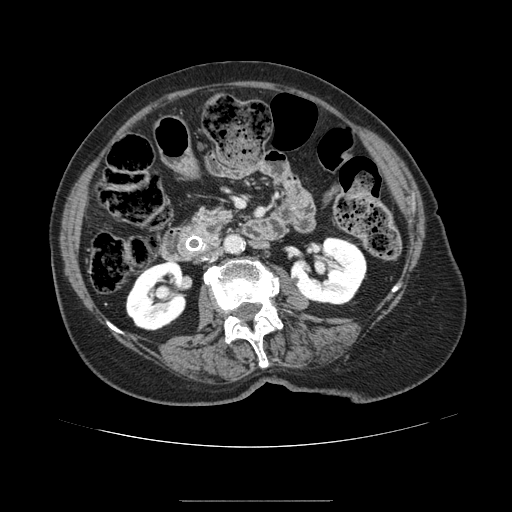
512x512, CT scan slice, Abdomen

The pancreas appears at l=180, t=207, r=232, b=258.